FLAIR MRI.
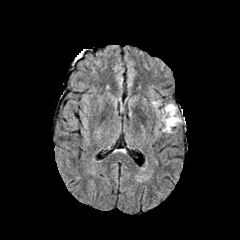
T1-weighted MR.
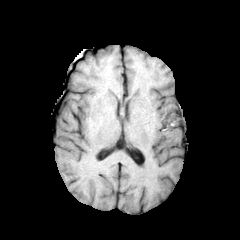
Post-contrast T1-weighted MR image.
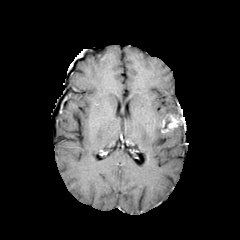
T2-weighted MRI.
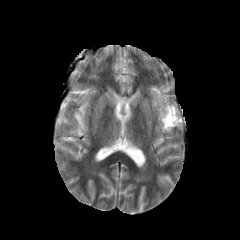
Findings:
* edema: (151, 100, 160, 107), (158, 103, 180, 120), (164, 124, 181, 133)
* non-enhancing tumor core: (162, 114, 170, 131), (166, 109, 182, 117)
* enhancing tumor: (165, 114, 183, 129)